CT scan slice, Abdomen

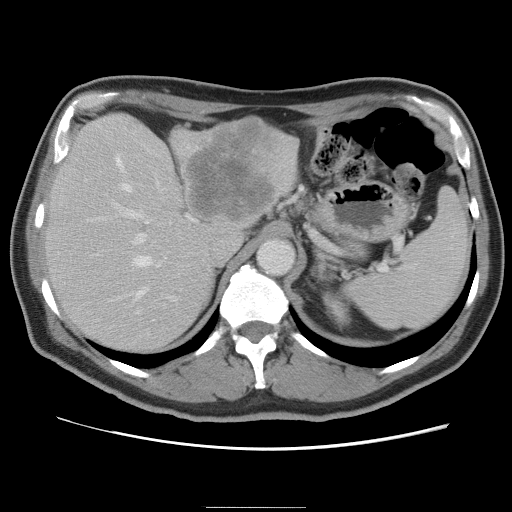
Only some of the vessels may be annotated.
liver tumor: [x1=187, y1=122, x2=280, y2=220] | hepatic vessel: [x1=156, y1=180, x2=158, y2=184], [x1=114, y1=203, x2=142, y2=217], [x1=121, y1=183, x2=131, y2=190], [x1=133, y1=233, x2=144, y2=242], [x1=186, y1=214, x2=195, y2=220], [x1=160, y1=187, x2=164, y2=189], [x1=136, y1=287, x2=146, y2=296], [x1=137, y1=310, x2=139, y2=312], [x1=133, y1=255, x2=150, y2=265], [x1=115, y1=153, x2=121, y2=167], [x1=88, y1=216, x2=102, y2=220], [x1=144, y1=218, x2=148, y2=223], [x1=169, y1=295, x2=176, y2=300], [x1=154, y1=262, x2=159, y2=265]